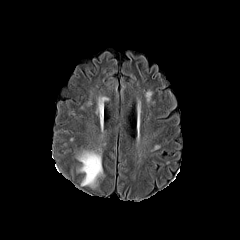
FLAIR MRI.
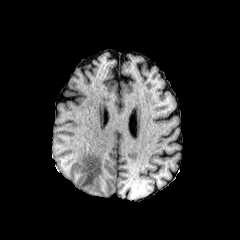
T1-weighted MRI.
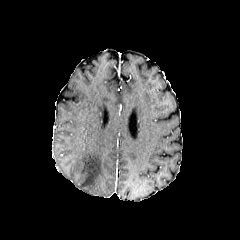
Post-contrast T1-weighted MR.
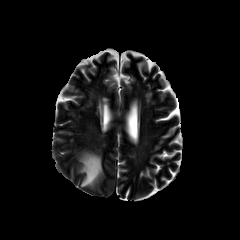
Same slice, T2-weighted magnetic resonance.
Image size 240x240
The edema is located at x1=77, y1=151, x2=102, y2=187.